Slice index 43. Brain. Field of view 240 mm wide, 1.00 mm slice spacing.
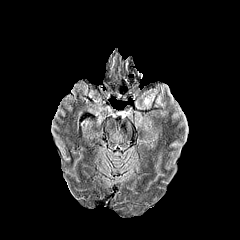
FLAIR MR.
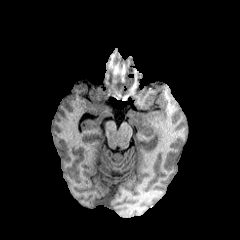
T1-weighted magnetic resonance.
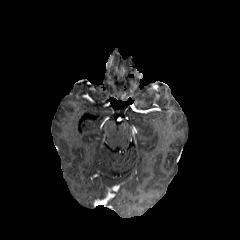
Post-contrast T1-weighted MR.
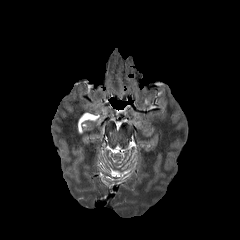
T2-weighted magnetic resonance.
edema: 144, 93, 154, 108